Image size 512x512 | Computed tomography | Slice index 132 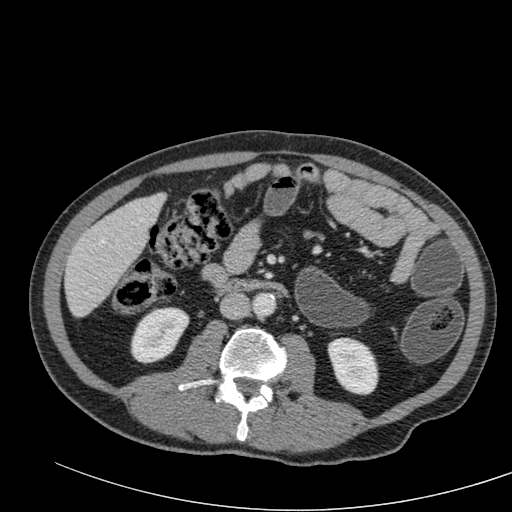 The liver is at [x1=65, y1=194, x2=163, y2=316]. 2 kidney regions are bounded by [x1=328, y1=338, x2=377, y2=393], [x1=132, y1=308, x2=188, y2=362].